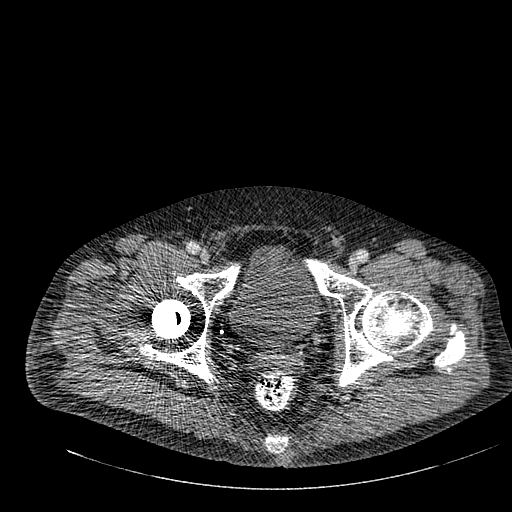 Computed tomography

The urinary bladder is located at rect(228, 245, 321, 350).